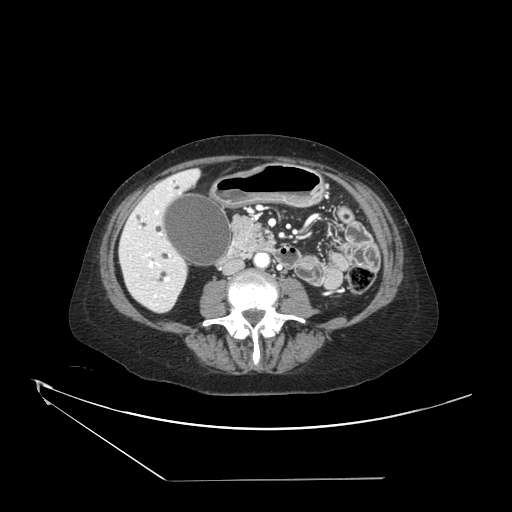 CT image
The pancreas is bounded by (x1=232, y1=215, x2=275, y2=258).